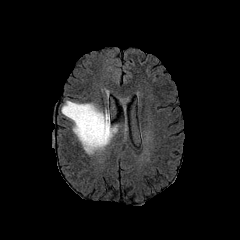
FLAIR MR.
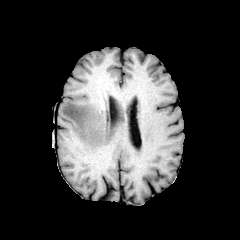
T1-weighted MR image.
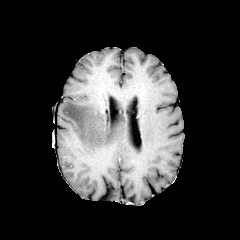
Post-contrast T1-weighted MRI of the same slice.
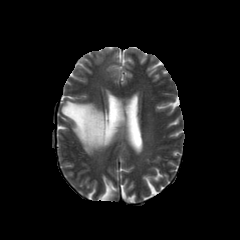
T2-weighted MR image.
Head.
Findings:
• edema: [61,100,117,154]